512x512 px | Image width 405 mm | Slice index 25 | CT image | Abdomen

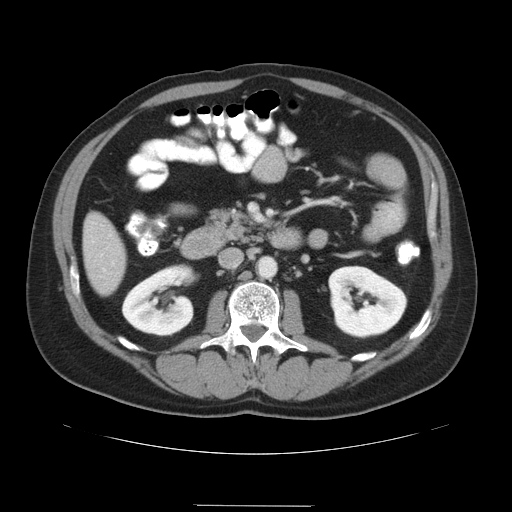
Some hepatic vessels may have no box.
3 hepatic vessel regions are bounded by rect(112, 263, 113, 266); rect(109, 234, 111, 236); rect(103, 270, 104, 271).